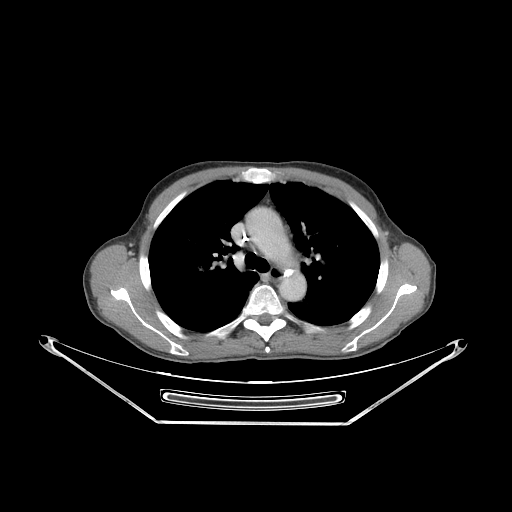

CT scan slice
The lung appears at 149 180 379 331. 11 bone regions are bounded by 140 256 150 288, 209 327 225 337, 157 312 182 337, 111 288 187 354, 155 193 184 226, 227 285 285 340, 350 307 370 327, 352 203 376 235, 243 168 271 183, 377 260 387 292, 343 284 416 350.